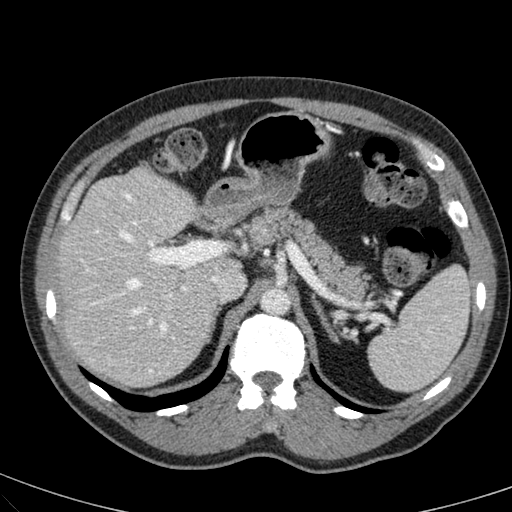 CT scan slice. Image size 512x512.

The liver is bounded by {"x1": 58, "y1": 166, "x2": 233, "y2": 386}.